Slice 99/155
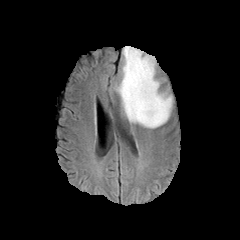
FLAIR MRI.
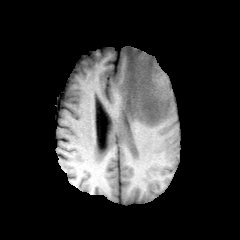
T1-weighted MRI of the same slice.
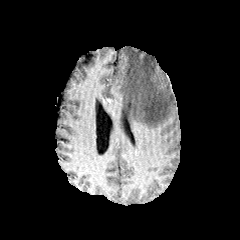
Post-contrast T1-weighted MR image of the same slice.
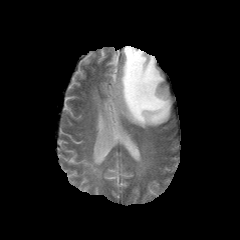
T2-weighted magnetic resonance.
* edema: box=[112, 46, 172, 127]